CT scan slice; Slice index 441; Abdomen
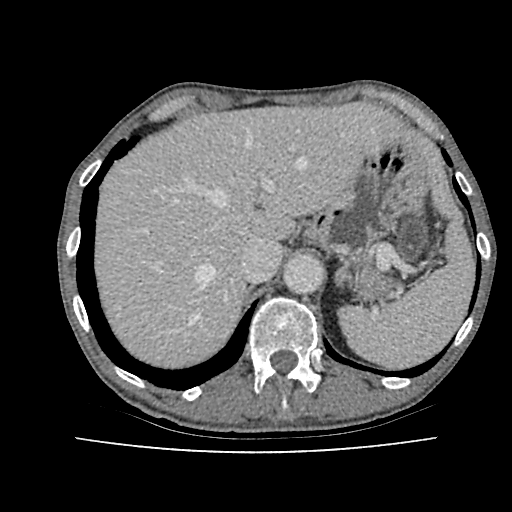 The liver is located at 93,103,404,368.